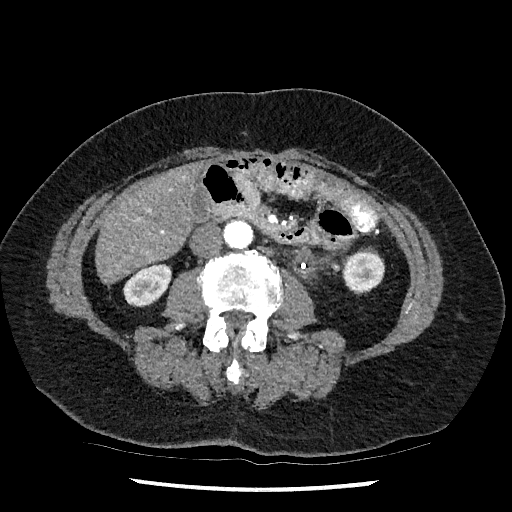
512x512; CT scan slice; Liver

{"liver": ["96:161:204:282"], "kidney": ["344:252:383:291", "124:265:170:305"]}